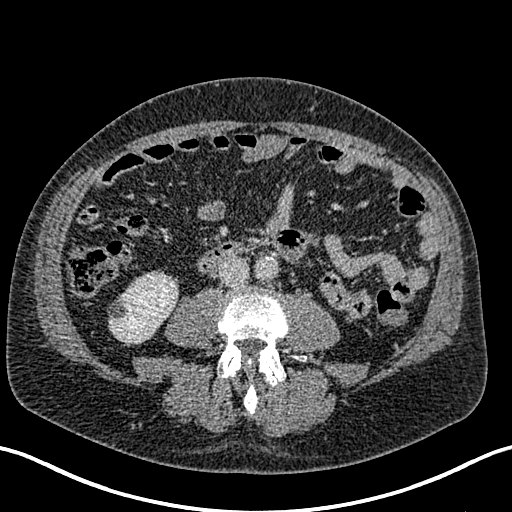
CT slice, Abdomen
Segmented structures:
* kidney: 109:274:177:342